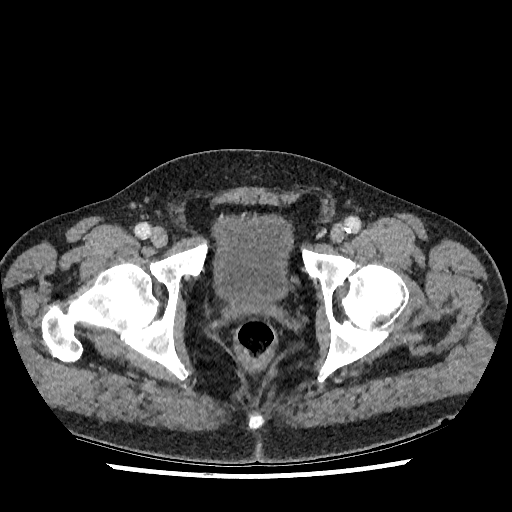

Lower abdomen, CT
Segmented structures:
• urinary bladder: 212,213,293,309